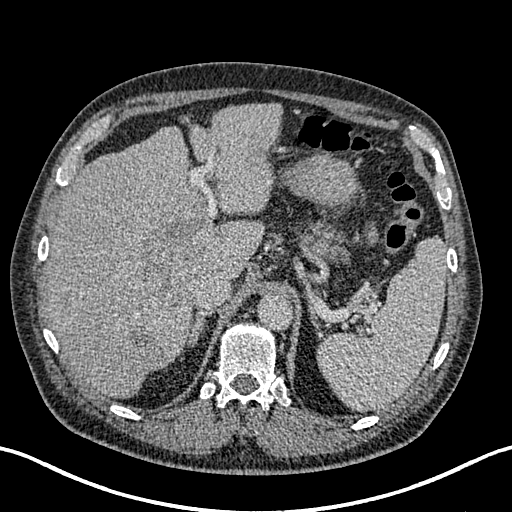

CT | 512x512 px
hepatic_lesion:
  - [121,329,162,377]
  - [140,217,211,308]
  - [231,152,262,182]
liver:
  - [191,104,282,213]
  - [45,126,264,398]